512x512. Slice index 447. CT slice. 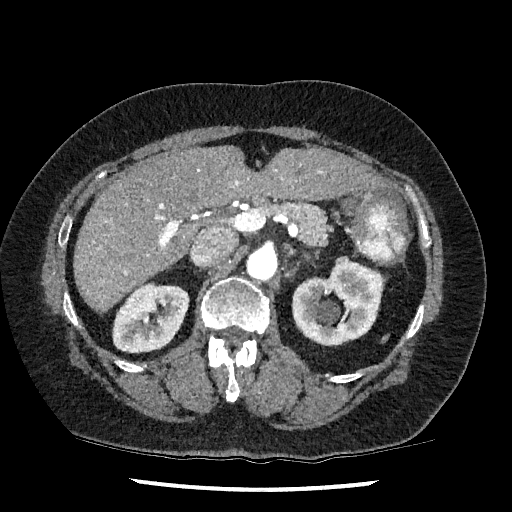

Annotated regions:
* liver: l=74, t=146, r=389, b=311
* kidney: l=293, t=257, r=382, b=344; l=113, t=284, r=188, b=352